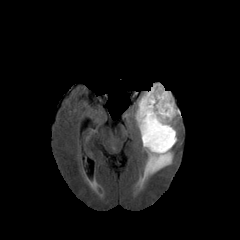
FLAIR magnetic resonance.
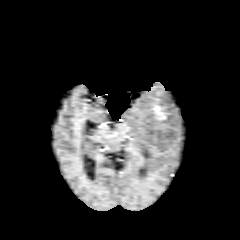
T1-weighted MR image of the same slice.
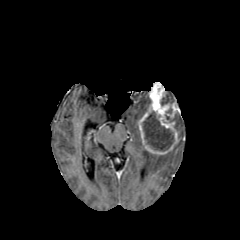
Post-contrast T1-weighted MR image.
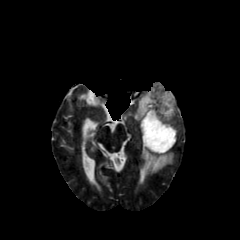
T2-weighted MRI.
Brain.
Enhancing tumor — <bbox>137, 82, 181, 154</bbox>.
Non-enhancing tumor core — <bbox>161, 94, 169, 104</bbox>, <bbox>143, 112, 174, 151</bbox>.
Edema — <bbox>138, 151, 173, 185</bbox>, <bbox>134, 91, 147, 123</bbox>.